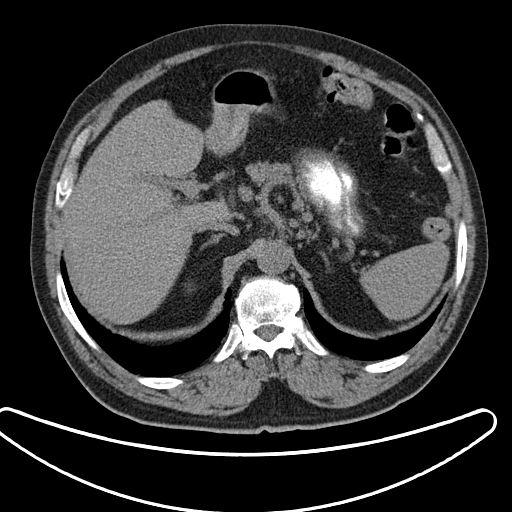

CT image

Spleen: region(365, 243, 447, 318).